Computed tomography | Image width 360 mm | 512x512
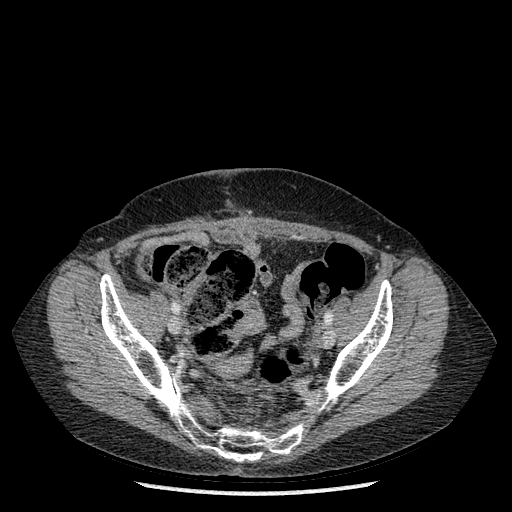

Bone: 100 274 304 462, 313 280 392 412.